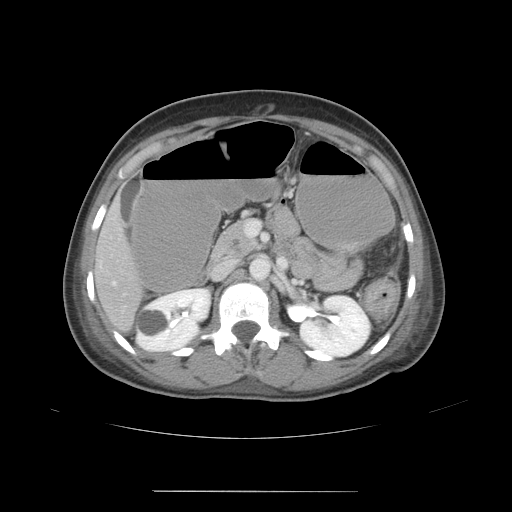
CT slice.
The colon tumor is at box(363, 282, 396, 320).